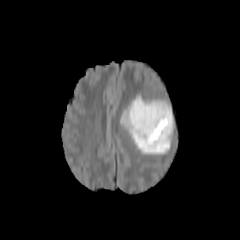
FLAIR magnetic resonance.
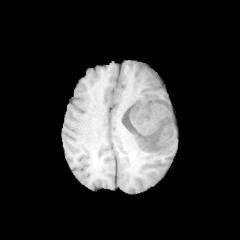
T1-weighted MR image.
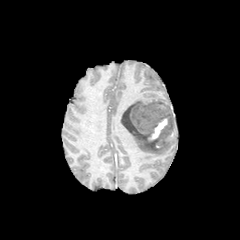
Same slice, post-contrast T1-weighted MR.
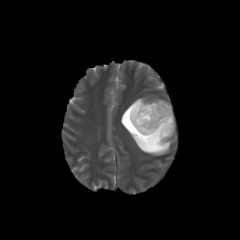
T2-weighted MR image.
Annotated regions:
* enhancing tumor: <box>147,117,168,141</box>
* non-enhancing tumor core: <box>121,100,174,144</box>
* edema: <box>150,97,172,113</box>, <box>119,96,171,155</box>